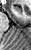 Hippocampus, MR image
• anterior hippocampus: <bbox>14, 6, 22, 13</bbox>